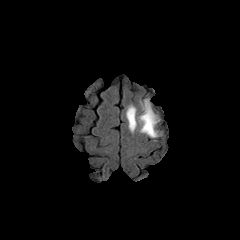
FLAIR MRI.
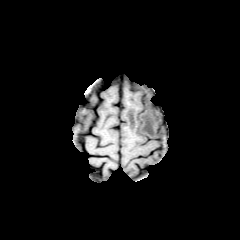
T1-weighted magnetic resonance of the same slice.
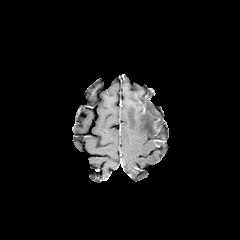
Post-contrast T1-weighted MRI.
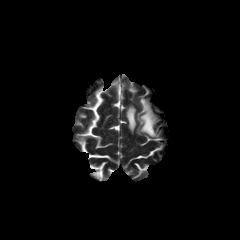
T2-weighted MR.
* edema: [126, 100, 159, 137]